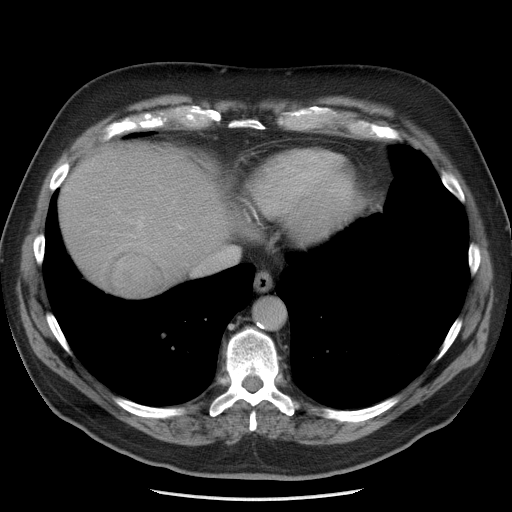
Computed tomography
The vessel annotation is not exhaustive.
Segmented structures:
* hepatic vessel: rect(137, 216, 143, 227); rect(131, 234, 134, 237); rect(119, 244, 126, 249); rect(147, 247, 150, 249); rect(168, 209, 169, 212); rect(193, 262, 229, 274); rect(118, 220, 119, 221); rect(176, 222, 182, 229); rect(138, 212, 141, 212)
* liver tumor: rect(105, 251, 165, 298)